Slice 66/155
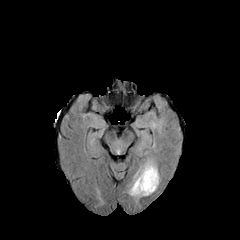
FLAIR MR image.
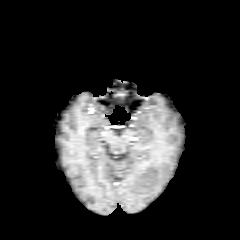
T1-weighted MR image of the same slice.
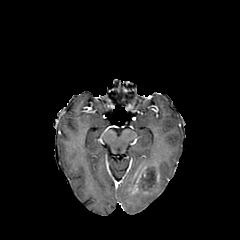
Post-contrast T1-weighted magnetic resonance.
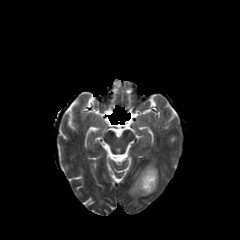
T2-weighted MR image of the same slice.
Findings:
• edema: bbox(128, 159, 158, 197)
• enhancing tumor: bbox(133, 177, 139, 194)
• non-enhancing tumor core: bbox(139, 170, 155, 190)